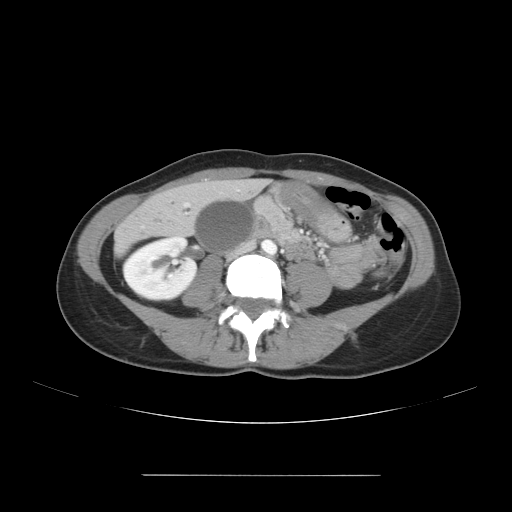
CT scan slice
Findings:
* pancreas: bbox=[254, 195, 293, 239]